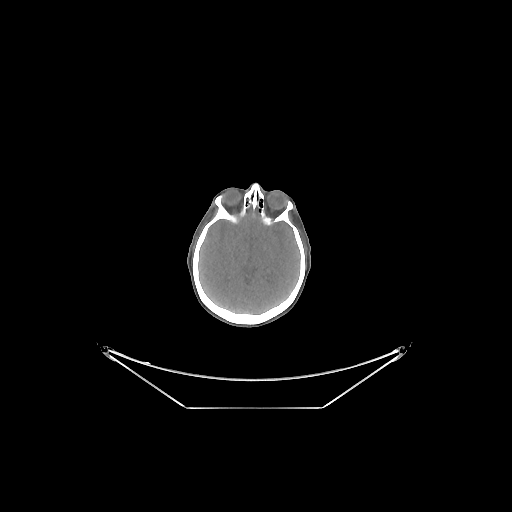 CT image
2 bone regions are located at bbox=[193, 196, 305, 324]; bbox=[243, 183, 263, 208]. The brain is at bbox=[198, 213, 300, 314].